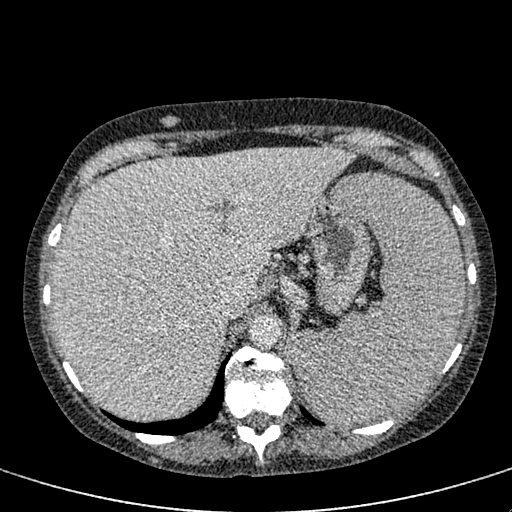

CT. liver: l=52, t=148, r=354, b=418